Liver. Slice 447/836. CT image.

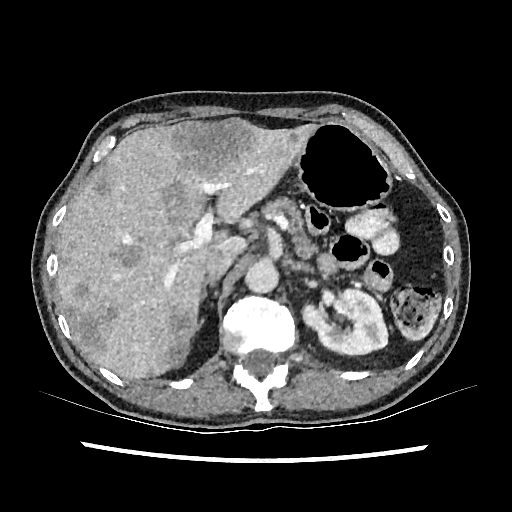 Kidney = {"x1": 304, "y1": 289, "x2": 387, "y2": 358}.
Focal liver lesion = {"x1": 94, "y1": 174, "x2": 110, "y2": 195}, {"x1": 167, "y1": 311, "x2": 195, "y2": 362}, {"x1": 73, "y1": 282, "x2": 90, "y2": 298}, {"x1": 288, "y1": 128, "x2": 298, "y2": 142}, {"x1": 116, "y1": 245, "x2": 140, "y2": 267}, {"x1": 162, "y1": 184, "x2": 187, "y2": 219}, {"x1": 64, "y1": 307, "x2": 115, "y2": 349}, {"x1": 169, "y1": 119, "x2": 256, "y2": 178}, {"x1": 61, "y1": 258, "x2": 71, "y2": 265}, {"x1": 270, "y1": 148, "x2": 285, "y2": 160}.
Liver = {"x1": 58, "y1": 125, "x2": 314, "y2": 378}.